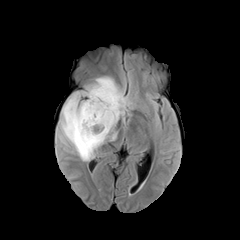
FLAIR MR.
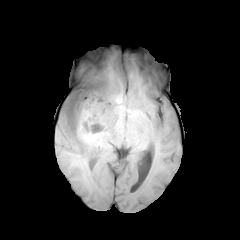
Same slice, T1-weighted magnetic resonance.
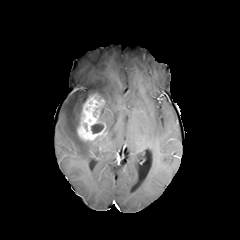
Post-contrast T1-weighted MR.
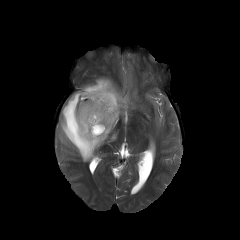
T2-weighted MRI of the same slice.
240x240 px
The non-enhancing tumor core appears at [91,117,103,133]. The edema is at [55,76,131,161]. The enhancing tumor is located at [78,95,107,141].